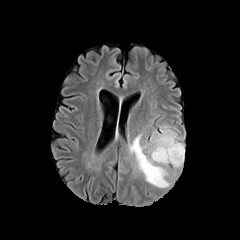
FLAIR MR image.
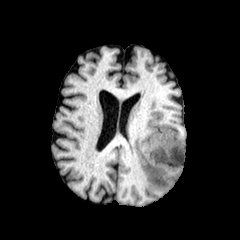
T1-weighted magnetic resonance of the same slice.
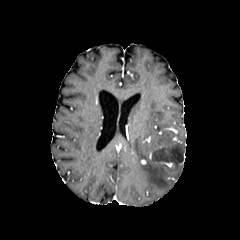
Same slice, post-contrast T1-weighted MRI.
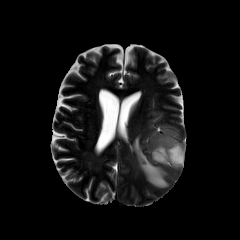
T2-weighted magnetic resonance.
Edema = box=[130, 124, 185, 187].